CT image. Image size 512x512. Liver.

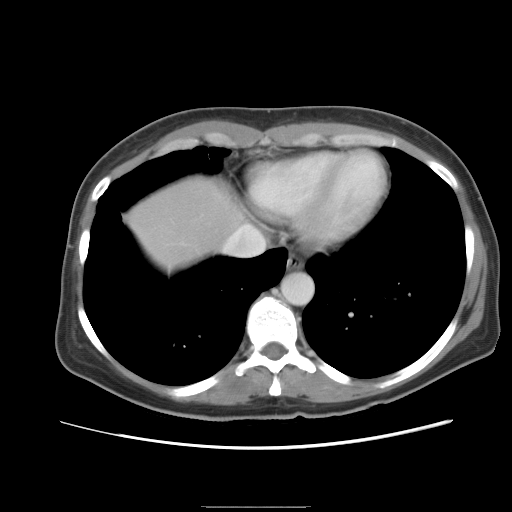 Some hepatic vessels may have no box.
Annotated regions:
* hepatic vessel: 222, 224, 264, 255